CT scan slice, Chest, Slice 374 of 565
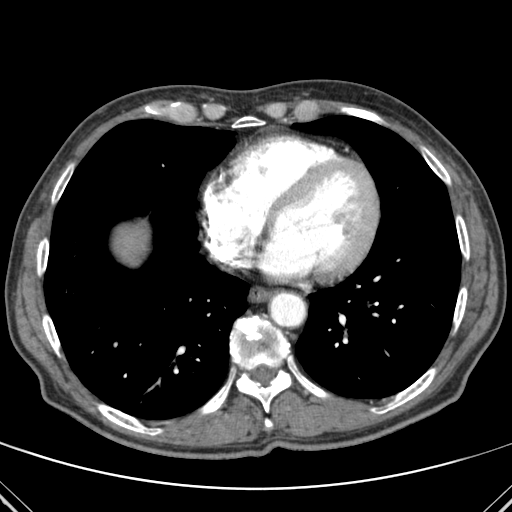
lung:
  - left=44, top=120, right=248, bottom=418
  - left=293, top=116, right=460, bottom=398
bone:
  - left=52, top=165, right=72, bottom=202
  - left=422, top=147, right=450, bottom=184
  - left=201, top=380, right=231, bottom=414
  - left=379, top=368, right=435, bottom=413
  - left=232, top=116, right=264, bottom=127
  - left=230, top=316, right=328, bottom=398
  - left=341, top=107, right=380, bottom=121
  - left=236, top=370, right=291, bottom=412
  - left=265, top=419, right=272, bottom=427
  - left=42, top=315, right=59, bottom=354
  - left=453, top=287, right=466, bottom=328
  - left=98, top=404, right=161, bottom=435
  - left=456, top=215, right=469, bottom=258
  - left=145, top=106, right=161, bottom=114
  - left=37, top=239, right=48, bottom=274